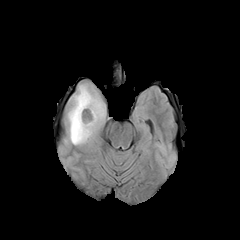
FLAIR magnetic resonance.
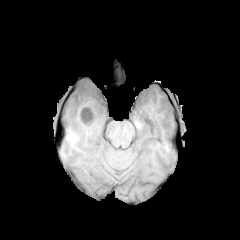
T1-weighted magnetic resonance of the same slice.
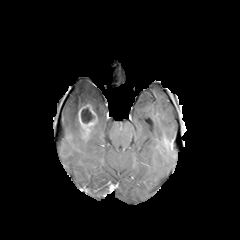
Same slice, post-contrast T1-weighted MRI.
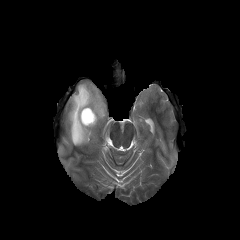
Same slice, T2-weighted MR.
240x240 px.
Non-enhancing tumor core: bounding box [81, 104, 95, 123].
Enhancing tumor: bounding box [78, 107, 97, 141].
Edema: bounding box [65, 82, 106, 145].